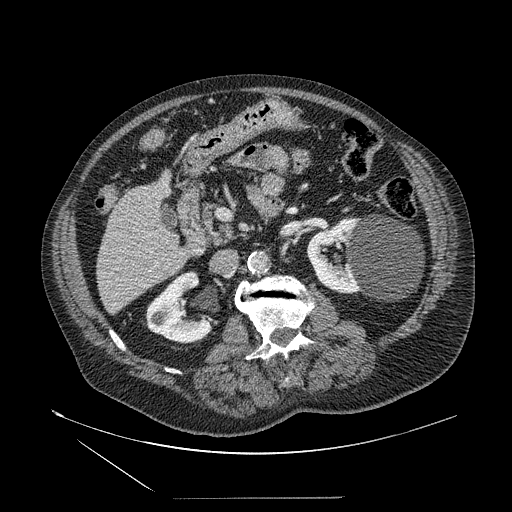

Computed tomography, Image size 512x512

pancreas:
  - region(202, 202, 236, 246)